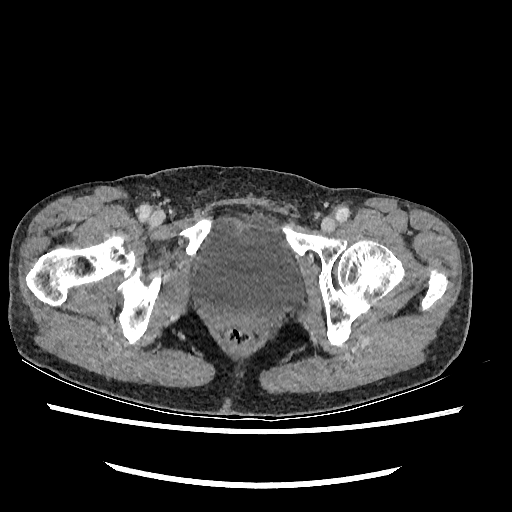
CT.

Urinary bladder — <bbox>185, 211, 306, 327</bbox>.